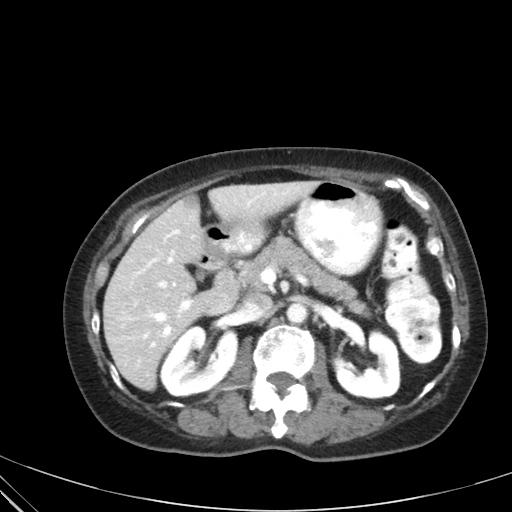

CT slice

Segmented structures:
• pancreas: 238, 238, 369, 314